Computed tomography. Abdomen.
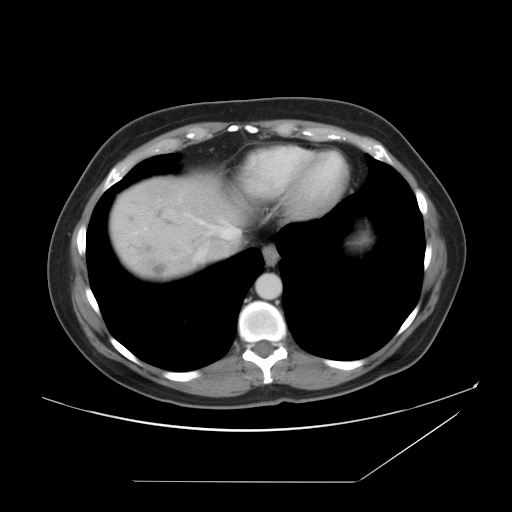

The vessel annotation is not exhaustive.
Hepatic vessel — 193,259,194,262; 185,213,188,215; 144,227,146,229; 197,219,239,238.
Liver tumor — 153,264,166,278.